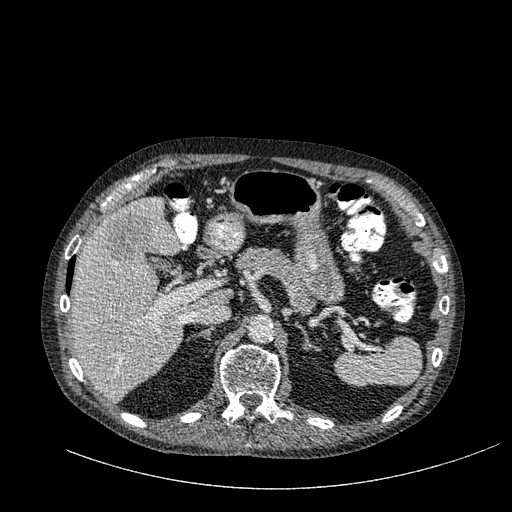
Computed tomography; 512x512 px; Liver
liver:
  - l=71, t=198, r=232, b=400
hepatic_lesion:
  - l=104, t=210, r=153, b=262